Brain; 240x240
FLAIR magnetic resonance.
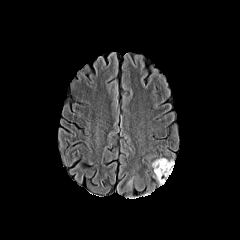
T1-weighted MR.
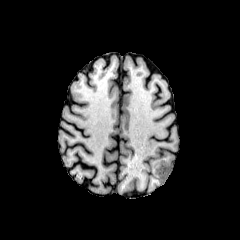
Post-contrast T1-weighted MR image.
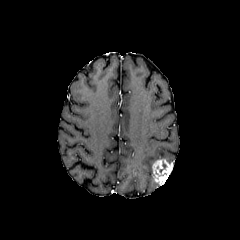
T2-weighted MRI.
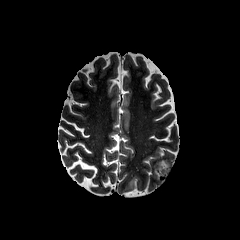
The enhancing tumor is located at region(151, 157, 174, 185). The edema lies within region(126, 176, 133, 190).